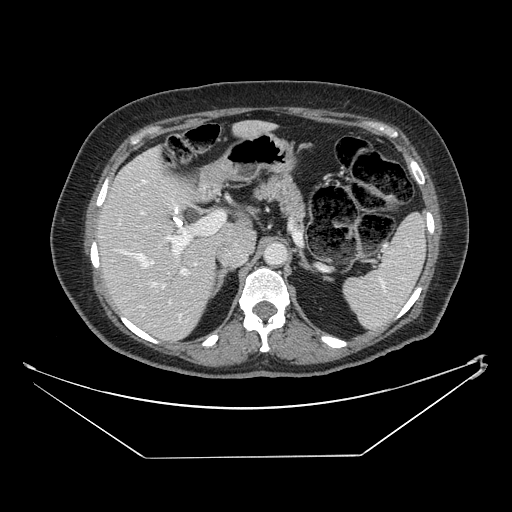 512x512 px; CT slice

Annotated regions:
• pancreas: (249,173,306,234)